Slice 106/155, Image size 240x240
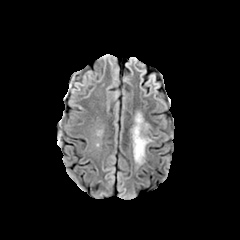
FLAIR magnetic resonance.
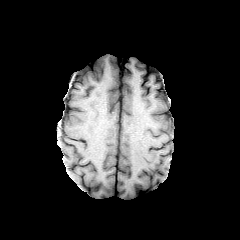
T1-weighted MRI.
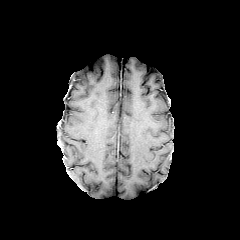
Post-contrast T1-weighted MRI.
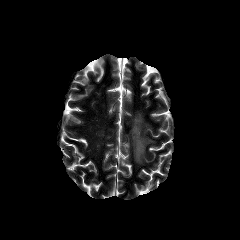
Same slice, T2-weighted MR image.
Annotated regions:
• edema: left=132, top=113, right=151, bottom=163